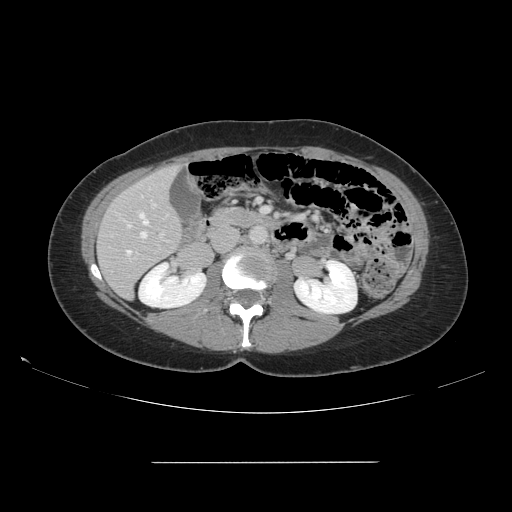 CT image. 512x512. Abdomen. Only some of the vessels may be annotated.
{
  "hepatic_vessel": [
    "<bbox>151, 201, 155, 206</bbox>",
    "<bbox>132, 258, 135, 259</bbox>",
    "<bbox>166, 213, 168, 216</bbox>",
    "<bbox>139, 212, 148, 224</bbox>",
    "<bbox>127, 222, 131, 227</bbox>",
    "<bbox>140, 232, 146, 241</bbox>",
    "<bbox>126, 250, 131, 258</bbox>",
    "<bbox>160, 233, 163, 237</bbox>"
  ]
}